Head. Field of view 240 mm wide, 1.00 mm slice spacing.
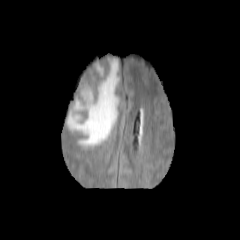
FLAIR magnetic resonance.
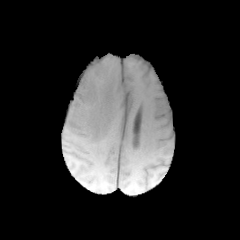
T1-weighted MRI.
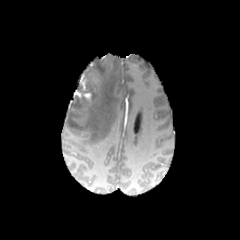
Post-contrast T1-weighted MR.
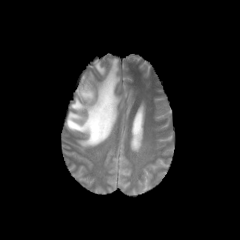
T2-weighted MRI.
{"non-enhancing_tumor_core": ["<box>75,68,100,108</box>"], "edema": ["<box>66,58,120,146</box>", "<box>95,60,106,75</box>"], "enhancing_tumor": ["<box>75,75,88,98</box>", "<box>84,92,91,101</box>"]}